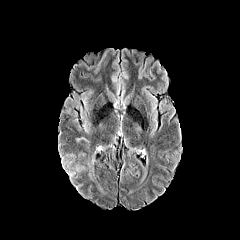
FLAIR MRI.
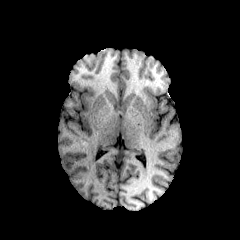
T1-weighted MR.
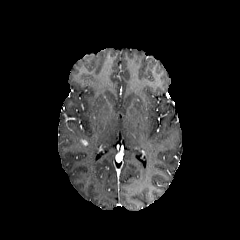
Post-contrast T1-weighted MR image.
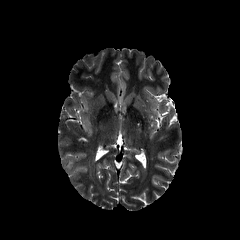
T2-weighted magnetic resonance.
Edema at region(87, 146, 99, 170); region(82, 120, 90, 133).